Slice 76/155; Brain
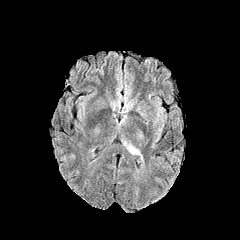
FLAIR magnetic resonance.
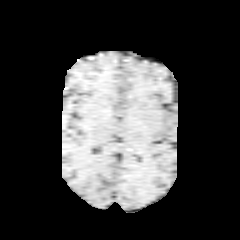
T1-weighted MRI.
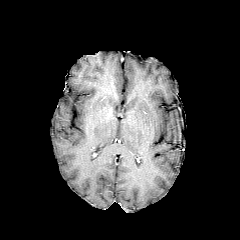
Post-contrast T1-weighted MR.
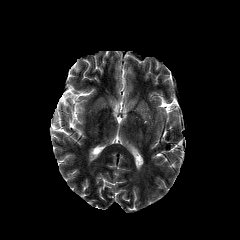
T2-weighted MR.
edema: (left=156, top=102, right=163, bottom=116), (left=123, top=140, right=141, bottom=155), (left=117, top=115, right=127, bottom=129), (left=110, top=81, right=135, bottom=113)